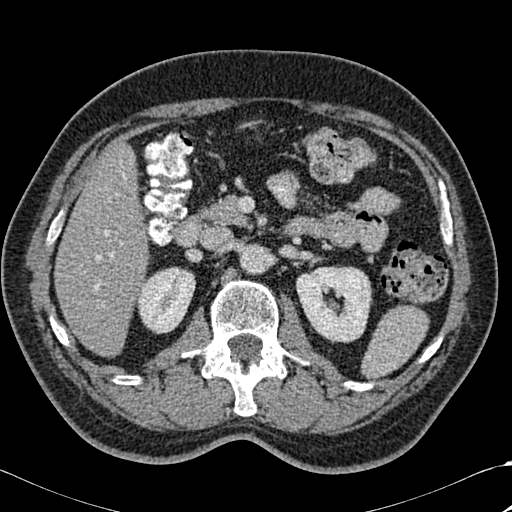 Abdomen | 512x512 px | Computed tomography

bone: left=114, top=376, right=140, bottom=384; left=420, top=339, right=440, bottom=361; left=182, top=281, right=289, bottom=416; left=443, top=217, right=452, bottom=243; left=345, top=382, right=371, bottom=390; left=51, top=318, right=67, bottom=344; left=47, top=222, right=60, bottom=243 | kidney: left=297, top=267, right=370, bottom=341; left=139, top=268, right=194, bottom=332 | liver: left=55, top=147, right=150, bottom=356